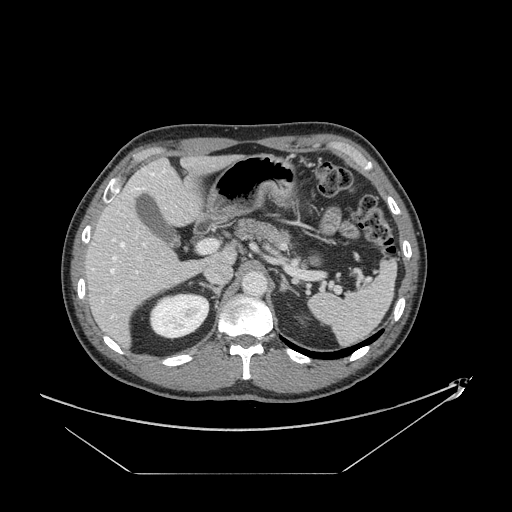
CT slice.

Pancreas — bbox=[300, 258, 306, 268]; bbox=[234, 219, 291, 250].